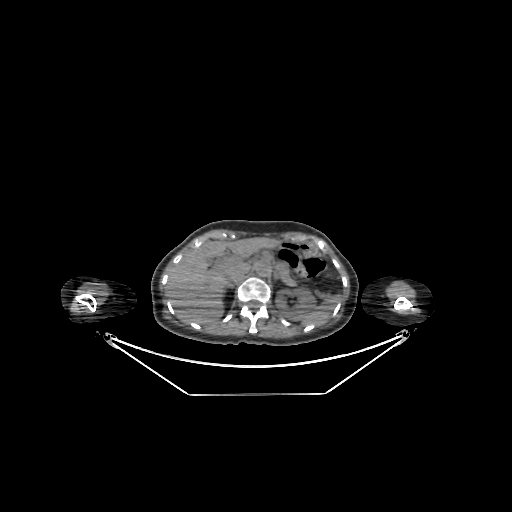 Liver. CT scan slice.
Liver: 165,238,275,324.
Kidney: 275,286,317,320.